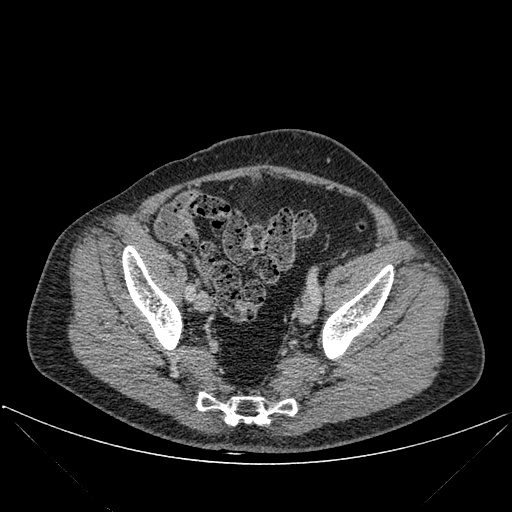 512x512 | CT scan slice

Bone: 122,246,181,349; 196,392,297,425; 322,265,393,358.